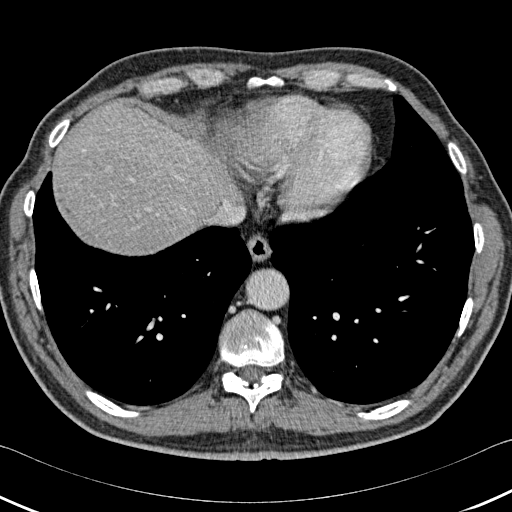
512x512 px, CT image

<segmentation>
  <liver>[53, 106, 216, 254]</liver>
  <lung>[32, 171, 252, 405], [20, 165, 29, 173], [266, 94, 474, 404]</lung>
  <bone>[448, 143, 466, 173], [30, 269, 40, 309], [222, 372, 282, 412], [474, 223, 483, 252], [49, 119, 69, 147], [248, 76, 283, 86], [358, 400, 409, 419], [86, 391, 138, 417], [458, 298, 472, 336], [24, 191, 34, 216], [221, 312, 283, 366]</bone>
</segmentation>